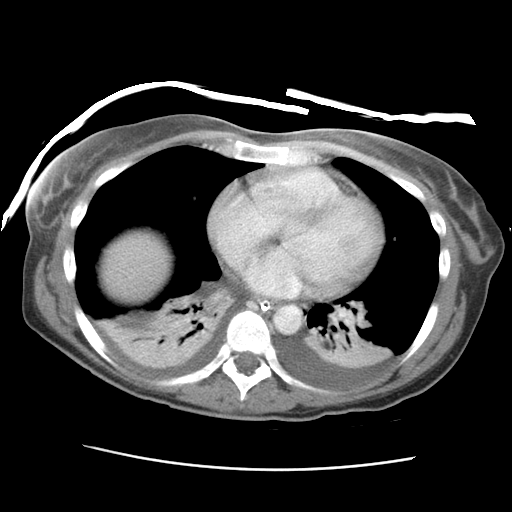
CT. Image size 512x512. liver: 105, 236, 166, 294